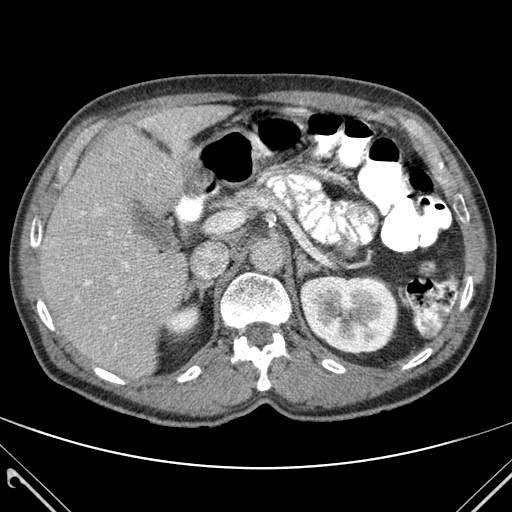
CT image; Abdomen
The liver appears at [40,106,231,377]. 10 bone regions appear at [231,333,286,390], [459,195,468,219], [322,359,344,372], [461,277,472,308], [95,368,124,383], [178,366,200,381], [37,300,53,329], [31,217,40,247], [221,273,290,328], [403,349,431,368]. 2 kidney regions appear at [301,277,395,352], [167,310,196,330].